FLAIR MR.
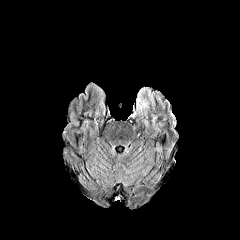
T1-weighted MR image.
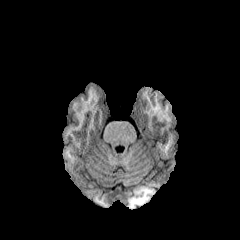
Post-contrast T1-weighted MR.
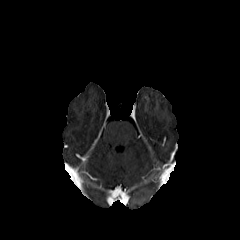
T2-weighted MRI.
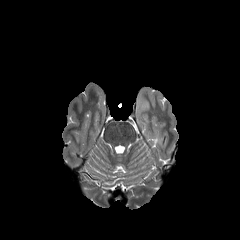
Brain
edema:
  - l=135, t=87, r=150, b=127